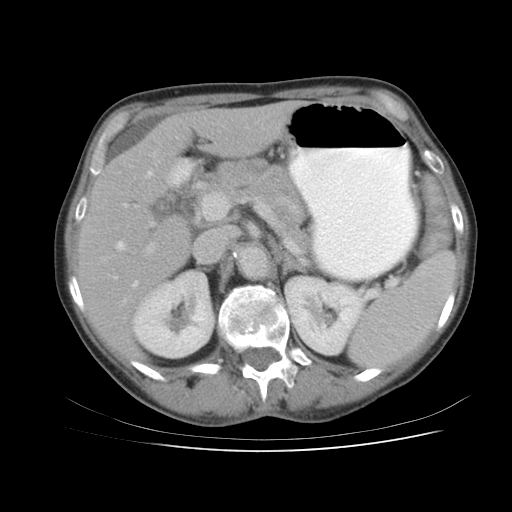

Computed tomography; Abdomen
<segmentation>
  <spleen>351, 254, 454, 368</spleen>
</segmentation>